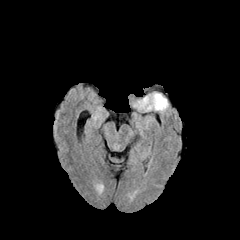
FLAIR magnetic resonance.
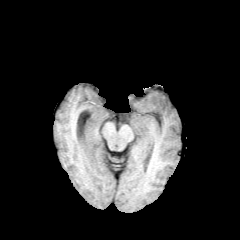
T1-weighted MR image of the same slice.
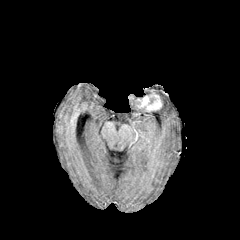
Post-contrast T1-weighted magnetic resonance.
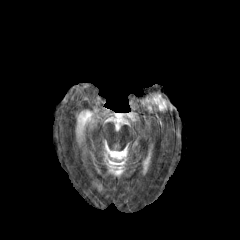
T2-weighted MR.
Head; 240x240 px
2 edema regions appear at region(156, 93, 168, 112); region(148, 94, 154, 104). The enhancing tumor is bounded by region(137, 93, 161, 111).